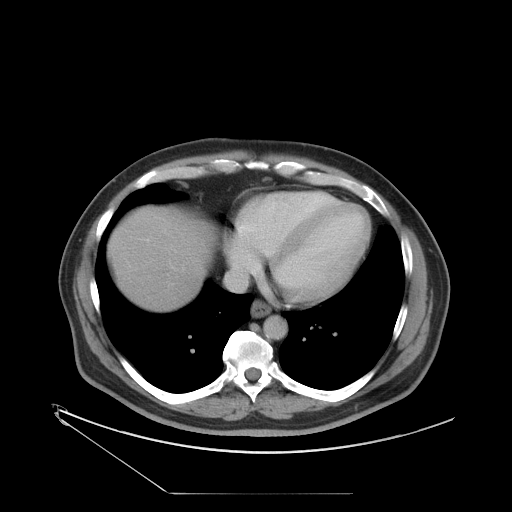

CT scan slice.

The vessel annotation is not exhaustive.
Hepatic vessel: bounding box box(224, 277, 245, 291); box(144, 239, 148, 240).